Abdomen, CT image, 512x512 px 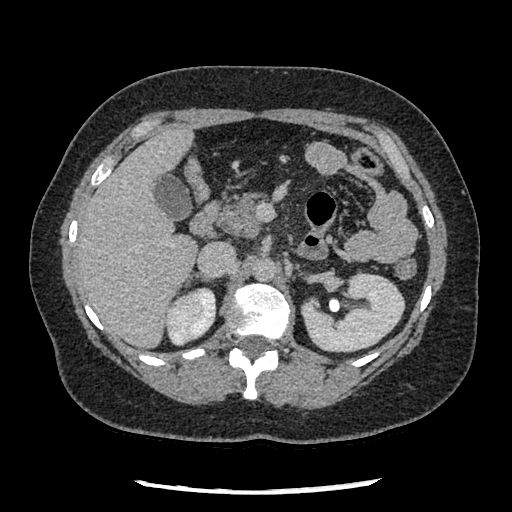
Pancreas at box=[218, 192, 261, 236].